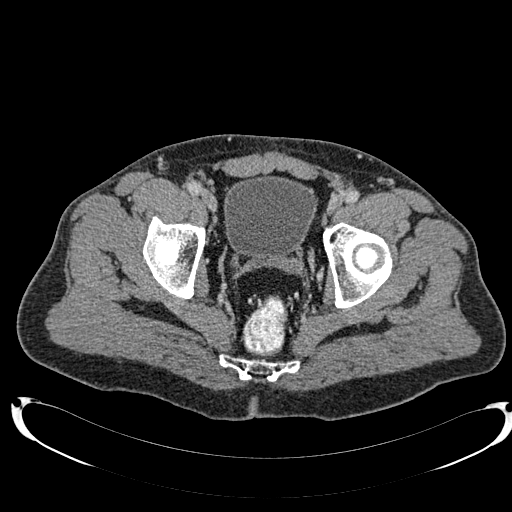
CT slice; 512x512; Pelvis

urinary_bladder:
  - [x1=224, y1=175, x2=317, y2=266]